FLAIR magnetic resonance.
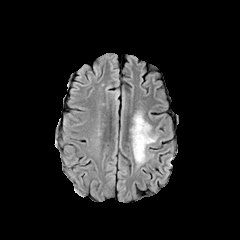
T1-weighted magnetic resonance.
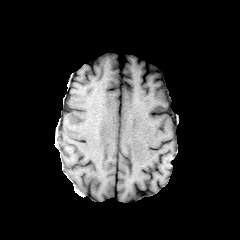
Post-contrast T1-weighted magnetic resonance.
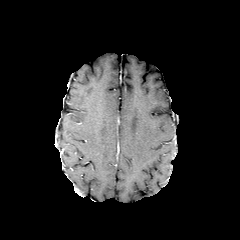
T2-weighted MR image.
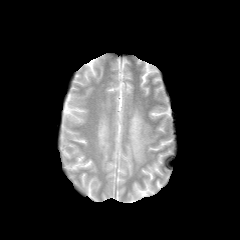
Head
The edema appears at bbox=[131, 113, 157, 166].